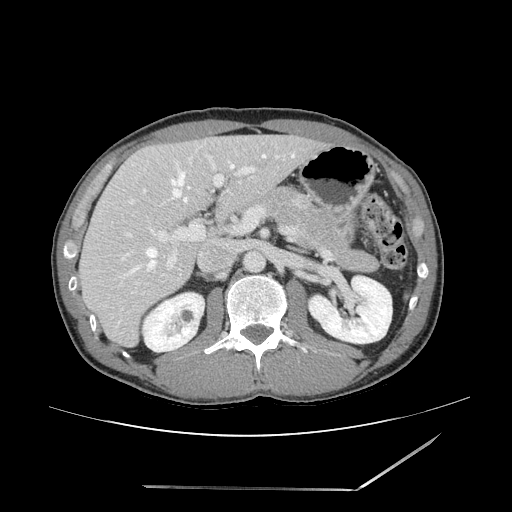 Abdomen. CT.

Pancreatic tumor: [x1=294, y1=194, x2=310, y2=210].
Pancreas: [x1=259, y1=186, x2=377, y2=273].